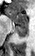

MR image. 35x56.
Anterior hippocampus = [6,10,27,22].
Posterior hippocampus = [15,23,28,36].